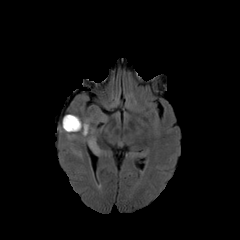
FLAIR MR.
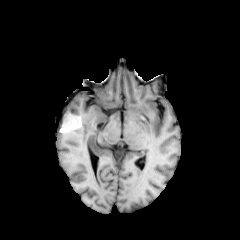
T1-weighted magnetic resonance.
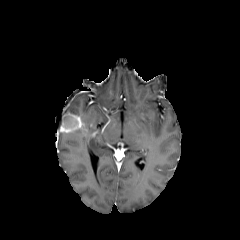
Post-contrast T1-weighted MRI of the same slice.
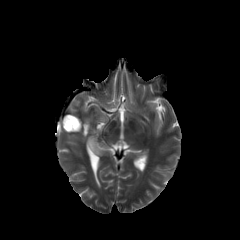
T2-weighted MR image of the same slice.
Head.
enhancing_tumor:
  - box(57, 114, 87, 133)
edema:
  - box(74, 104, 83, 111)
  - box(62, 113, 95, 153)
  - box(91, 130, 99, 153)